240x240 | Head | Slice 50 of 155
FLAIR MR.
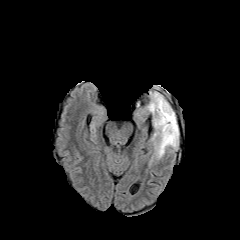
T1-weighted MR.
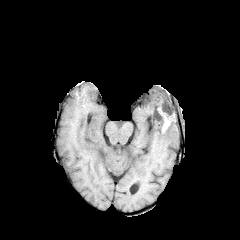
Post-contrast T1-weighted MRI.
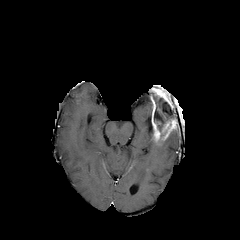
T2-weighted MRI.
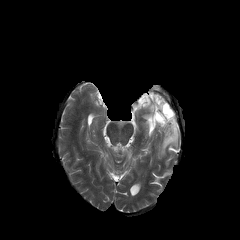
2 edema regions are located at region(144, 101, 150, 114); region(150, 132, 179, 163). The non-enhancing tumor core lies within region(154, 98, 174, 139). 2 enhancing tumor regions are bounded by region(161, 117, 177, 140); region(150, 85, 169, 138).